FLAIR magnetic resonance.
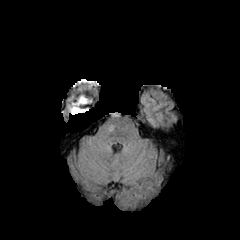
T1-weighted MRI.
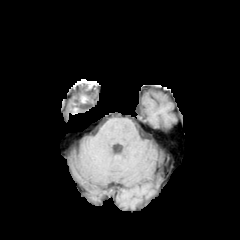
Post-contrast T1-weighted MRI.
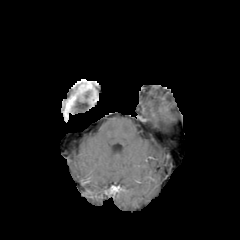
T2-weighted MR.
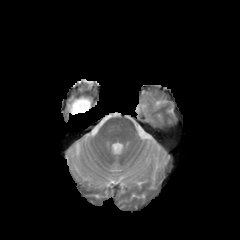
Brain
Segmented structures:
- edema: [68,95,91,112]